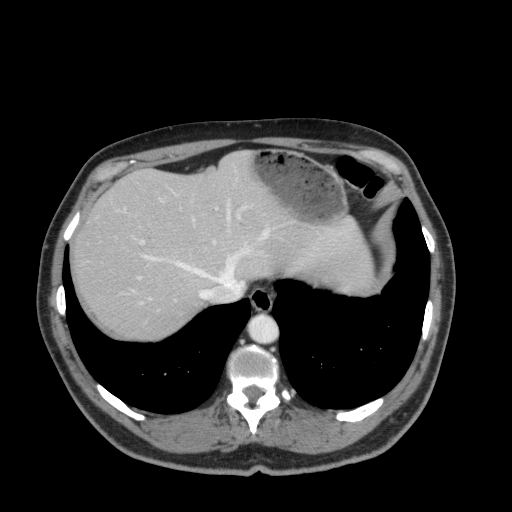 CT slice; Image size 512x512

{
  "liver": [
    "(75, 152, 375, 339)"
  ]
}